FLAIR MR.
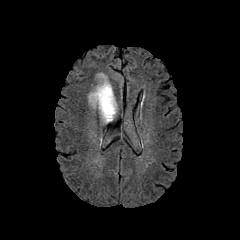
T1-weighted MR.
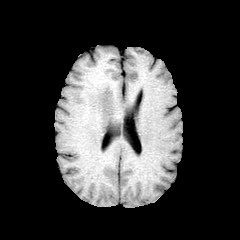
Post-contrast T1-weighted magnetic resonance.
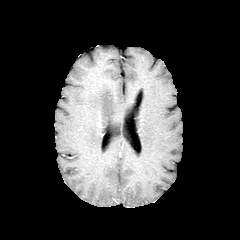
T2-weighted MR image.
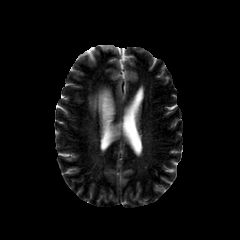
Head
The edema appears at left=88, top=74, right=117, bottom=124.